Field of view 200 mm wide, 3.60 mm slice spacing
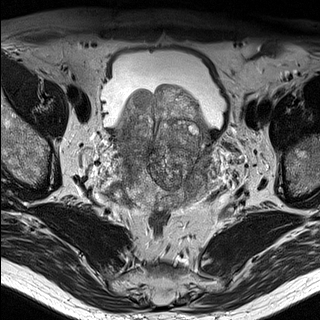
T2-weighted MR.
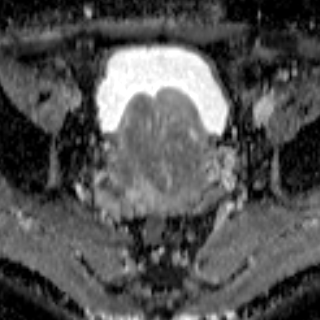
ADC magnetic resonance.
<segmentation>
  <prostate_transition_zone>(left=119, top=88, right=213, bottom=207)</prostate_transition_zone>
</segmentation>